512x512, Image width 400 mm, Slice index 487, CT image 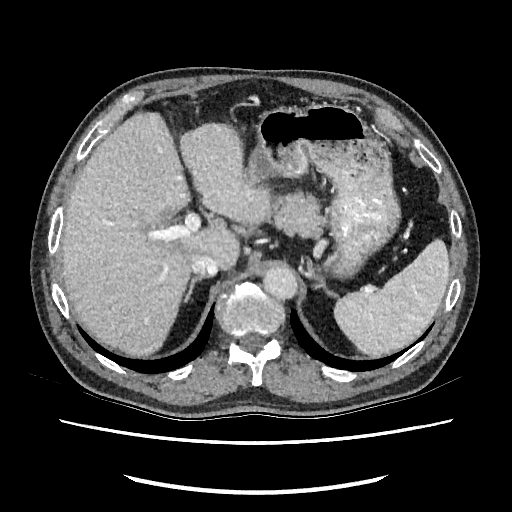
{
  "liver": [
    "[61, 113, 238, 354]",
    "[180, 124, 270, 221]"
  ],
  "liver_lesion": [
    "[161, 209, 172, 218]"
  ]
}